FLAIR magnetic resonance.
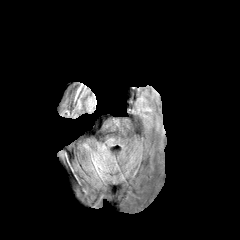
T1-weighted MR image.
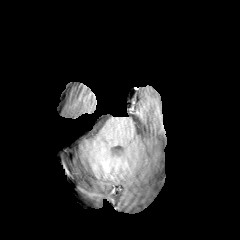
Post-contrast T1-weighted magnetic resonance.
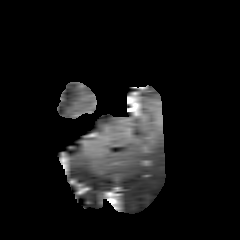
T2-weighted MRI.
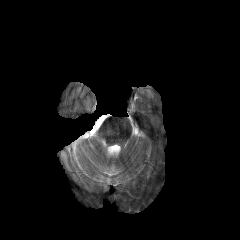
Image size 240x240 | Brain
{"edema": ["(left=61, top=152, right=73, bottom=170)"]}